Head. Slice 65/155.
FLAIR MRI.
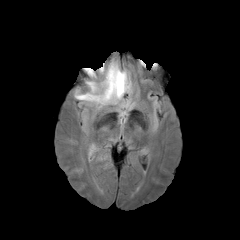
T1-weighted MR.
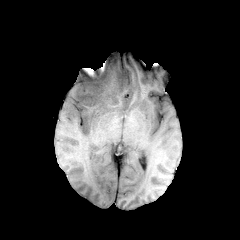
Post-contrast T1-weighted magnetic resonance.
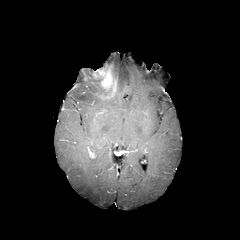
T2-weighted MR image.
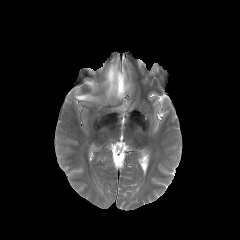
The enhancing tumor lies within 93 68 116 99. 2 non-enhancing tumor core regions are bounded by 99 62 120 86, 80 68 111 96. The edema is bounded by 74 58 134 119.